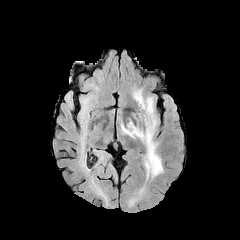
FLAIR magnetic resonance.
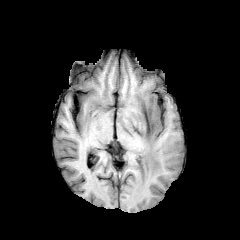
Same slice, T1-weighted magnetic resonance.
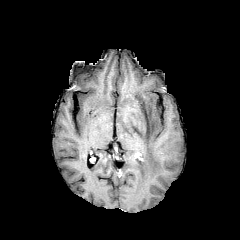
Post-contrast T1-weighted MRI.
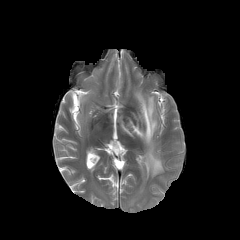
Same slice, T2-weighted MR.
Head | Image size 240x240
non-enhancing_tumor_core:
  - rect(144, 111, 151, 130)
edema:
  - rect(121, 88, 163, 179)